Image size 240x240, Field of view 240 mm wide, 1.00 mm slice spacing, Slice index 86
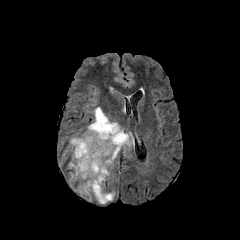
FLAIR magnetic resonance.
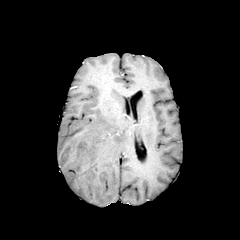
Same slice, T1-weighted MR.
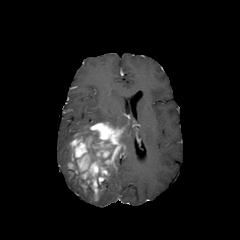
Same slice, post-contrast T1-weighted MR.
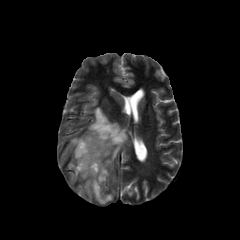
Same slice, T2-weighted MR.
enhancing tumor: 70 122 124 200 | non-enhancing tumor core: 69 155 83 176, 83 130 99 144 | edema: 69 172 83 181, 121 132 134 152, 76 183 94 201, 87 107 121 129, 98 177 115 204